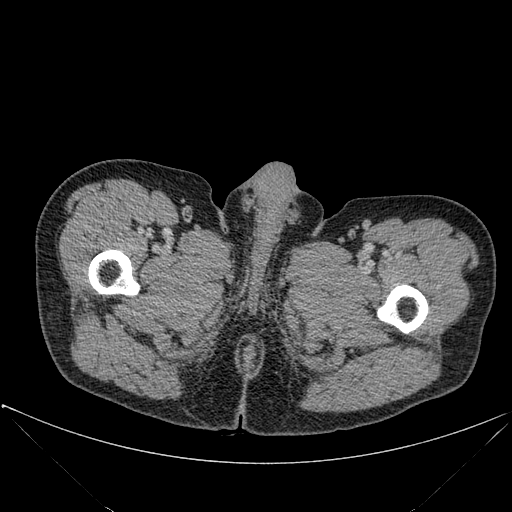
CT slice

Bone at 377,285,428,333; 88,250,139,295.